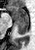
Hippocampus | MR image

The posterior hippocampus appears at box(16, 21, 28, 33). The anterior hippocampus lies within box(8, 6, 28, 20).